Abdomen; 512x512; Slice index 6; CT slice
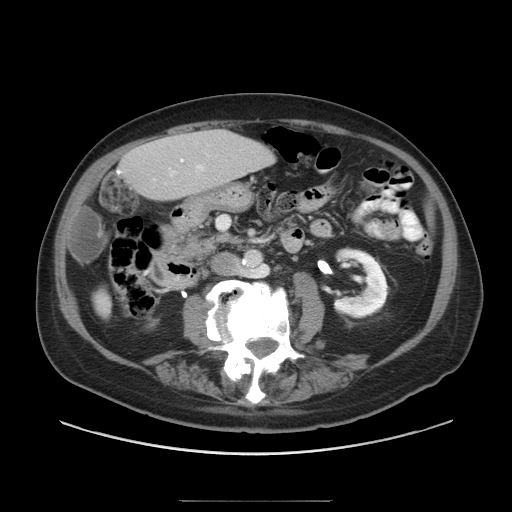

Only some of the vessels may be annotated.
4 hepatic vessel regions are bounded by 181,159,183,161; 154,179,155,180; 169,169,175,175; 197,165,203,170.